FLAIR magnetic resonance.
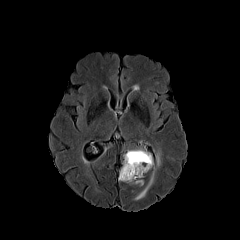
T1-weighted MR image.
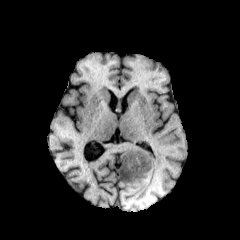
Post-contrast T1-weighted MR.
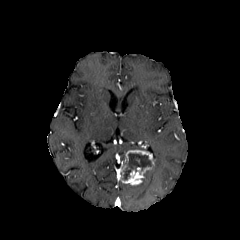
T2-weighted MR.
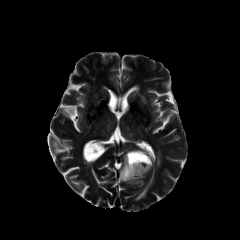
Head
2 edema regions are bounded by x1=135 y1=174 x2=153 y2=200, x1=155 y1=152 x2=160 y2=167. The enhancing tumor is bounded by x1=119 y1=149 x2=154 y2=185. 2 non-enhancing tumor core regions are bounded by x1=122 y1=167 x2=130 y2=181, x1=127 y1=153 x2=152 y2=171.